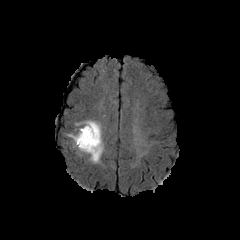
FLAIR MRI.
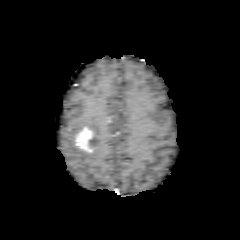
T1-weighted MR image.
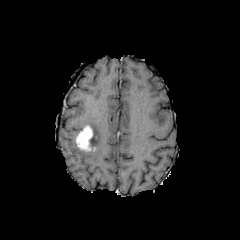
Same slice, post-contrast T1-weighted MRI.
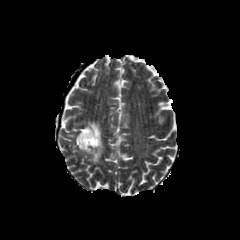
T2-weighted MR image of the same slice.
Image size 240x240
2 edema regions appear at [68,128,81,141], [81,120,103,162]. The enhancing tumor appears at [75,124,96,151].